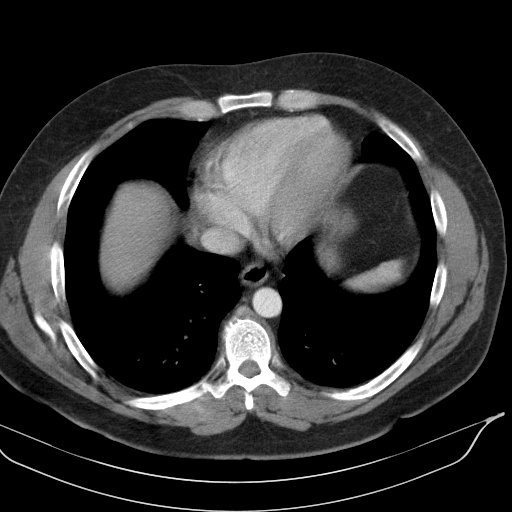
CT scan slice

- spleen: bbox=[350, 260, 405, 291]